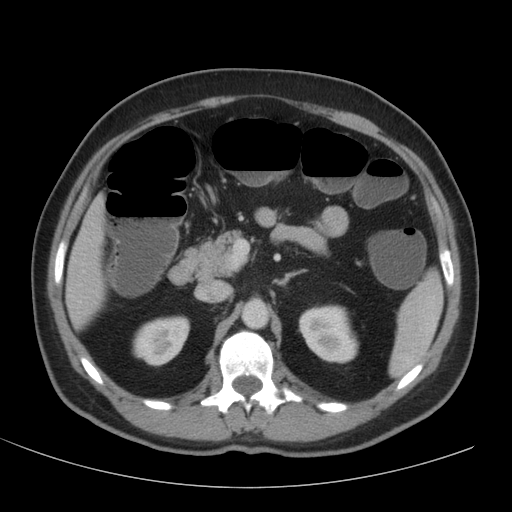
CT image. 512x512. Abdomen.

{"kidney": ["134,317,189,365", "299,306,357,362"], "liver": ["66,195,102,324"]}